Computed tomography | Abdomen

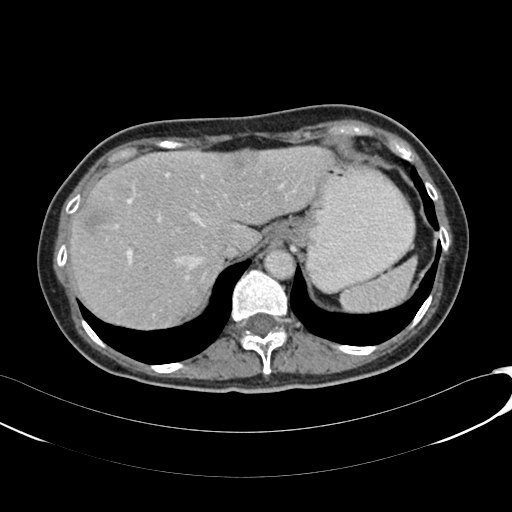

Liver: {"x1": 70, "y1": 146, "x2": 333, "y2": 327}.
Focal liver lesion: {"x1": 233, "y1": 152, "x2": 257, "y2": 175}, {"x1": 82, "y1": 204, "x2": 112, "y2": 234}.